Brain. Image size 240x240.
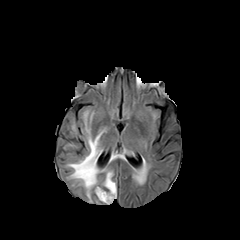
FLAIR MR.
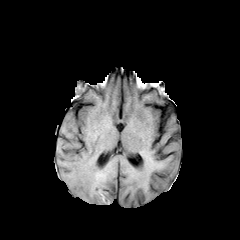
T1-weighted MRI.
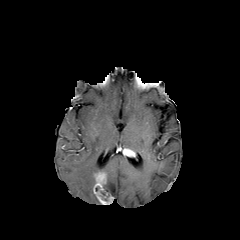
Post-contrast T1-weighted MR image.
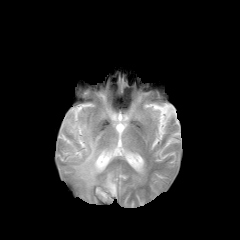
T2-weighted MR image.
Findings:
- enhancing tumor: 95 172 105 189
- non-enhancing tumor core: 94 186 110 202
- edema: 108 152 125 163, 67 111 116 203